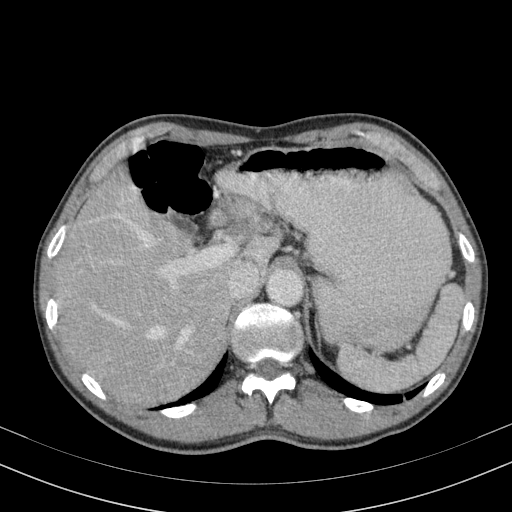
Computed tomography | Image size 512x512
Segmented structures:
- liver: 55 165 278 407